Slice 62 of 101 | CT slice | Image size 512x512 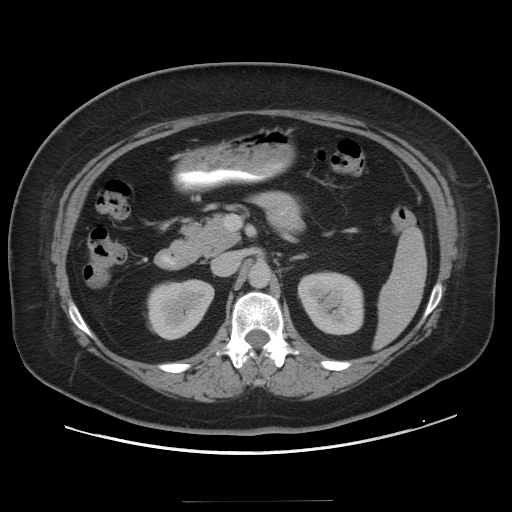 Segmented structures:
* colon tumor: <bbox>334, 156, 359, 171</bbox>